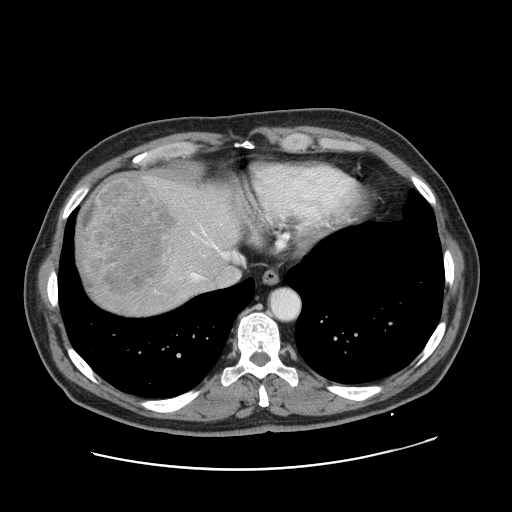
Liver; CT scan slice
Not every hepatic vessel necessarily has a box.
Liver tumor: x1=78, y1=176, x2=173, y2=292.
Hepatic vessel: x1=235, y1=272, x2=239, y2=278; x1=189, y1=230, x2=194, y2=233; x1=207, y1=240, x2=216, y2=247; x1=202, y1=229, x2=204, y2=232; x1=218, y1=249, x2=242, y2=262.